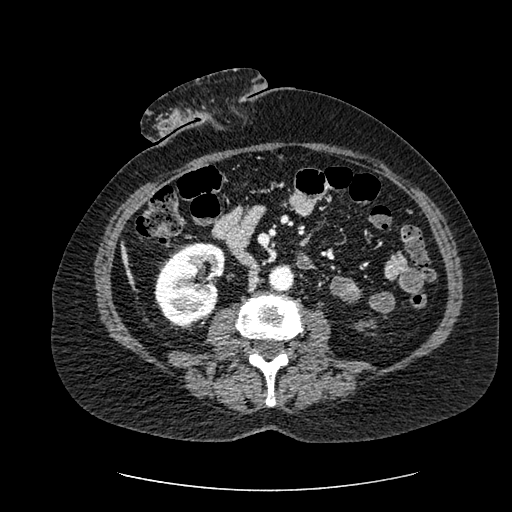
CT slice
kidney:
  - bbox=[155, 243, 224, 325]
liver:
  - bbox=[120, 242, 136, 289]